Field of view 240 mm wide, 1.00 mm slice spacing | Slice index 36
FLAIR MR image.
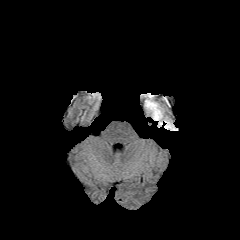
T1-weighted MR image.
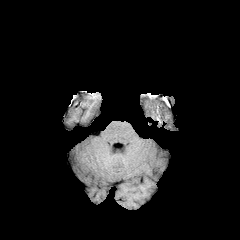
Post-contrast T1-weighted MR.
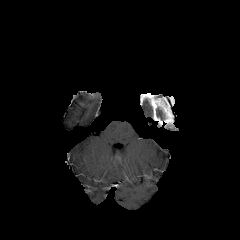
T2-weighted MR image.
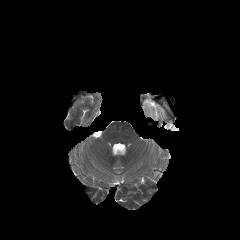
The enhancing tumor is located at l=142, t=94, r=172, b=127. The non-enhancing tumor core is located at l=154, t=96, r=169, b=108.